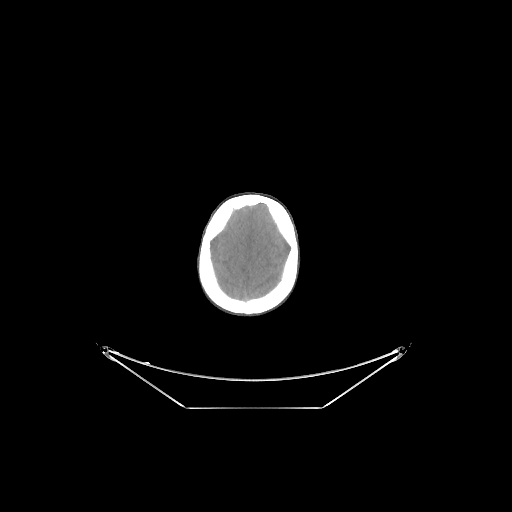
CT image.
<segmentation>
  <brain>210,203,290,300</brain>
  <bone>199,195,297,313</bone>
</segmentation>